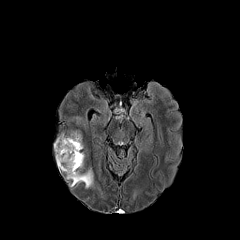
FLAIR MR image.
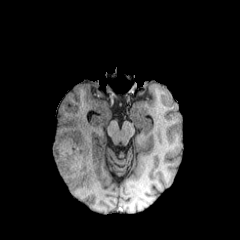
T1-weighted MRI.
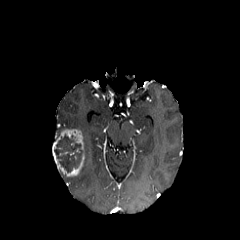
Post-contrast T1-weighted MRI of the same slice.
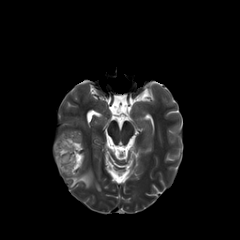
T2-weighted magnetic resonance of the same slice.
Head
The non-enhancing tumor core lies within (x1=54, y1=133, x2=83, y2=173). The enhancing tumor appears at (x1=60, y1=129, x2=84, y2=175). 2 edema regions are bounded by (x1=72, y1=117, x2=87, y2=129), (x1=67, y1=169, x2=94, y2=188).